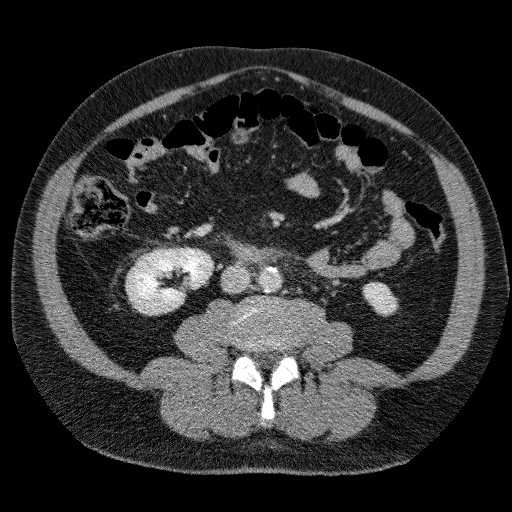 CT scan slice
Kidney: bounding box (left=364, top=283, right=395, bottom=313), (left=127, top=248, right=212, bottom=313).